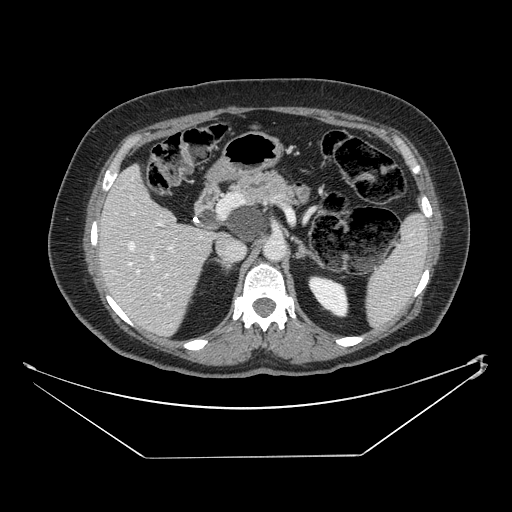 CT slice | Abdomen

• pancreas: rect(226, 170, 296, 242)
• pancreatic tumor: rect(227, 206, 267, 241)